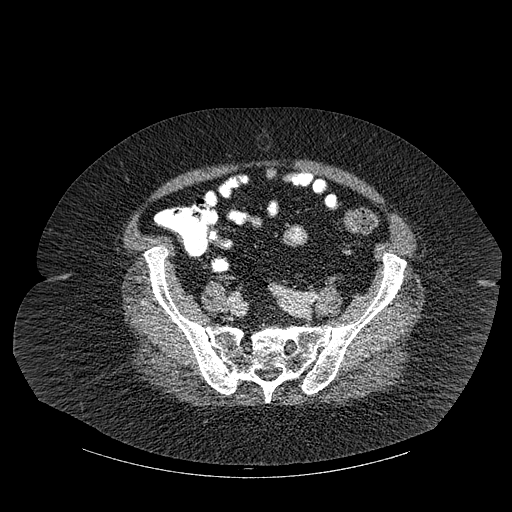

CT scan slice
Bone: 144:246:406:402.